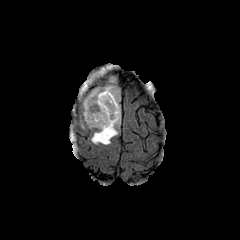
FLAIR MRI.
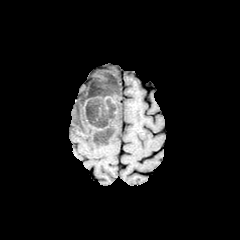
Same slice, T1-weighted magnetic resonance.
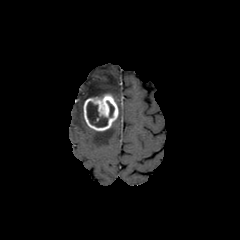
Post-contrast T1-weighted MRI.
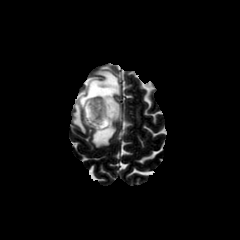
Same slice, T2-weighted MR.
Head
Segmented structures:
• edema: bbox=[74, 67, 120, 146]
• enhancing tumor: bbox=[83, 93, 118, 131]
• non-enhancing tumor core: bbox=[87, 102, 107, 127]